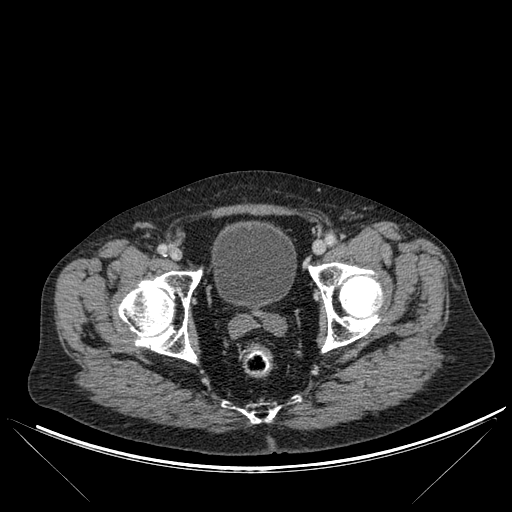 CT image; 512x512 px
bone: 239:405:259:422, 308:262:382:352, 118:270:201:362, 266:404:279:419 | urinary bladder: 211:220:296:306